CT image. Slice 514/846. Image width 387 mm. 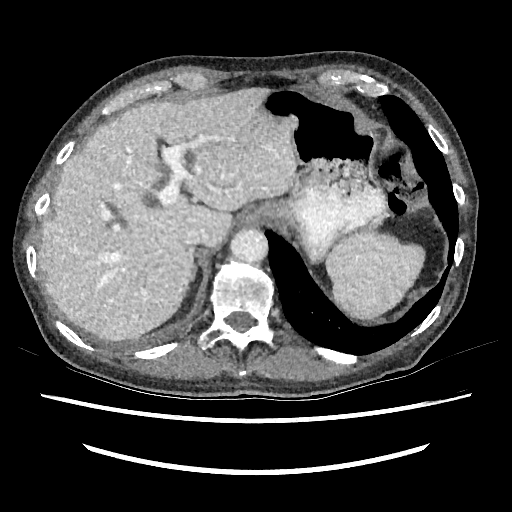

Liver: left=38, top=89, right=294, bottom=340.